Image size 240x240
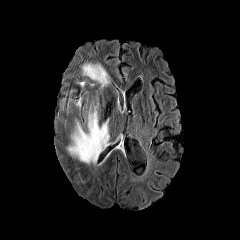
FLAIR MRI.
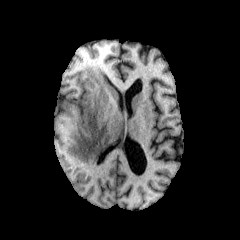
Same slice, T1-weighted magnetic resonance.
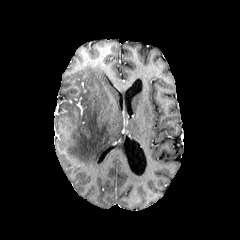
Post-contrast T1-weighted MR image.
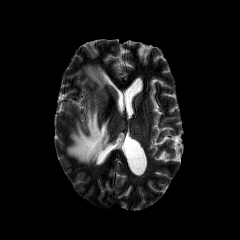
T2-weighted MR image.
{
  "edema": [
    "66,90,110,163",
    "82,64,109,90"
  ]
}